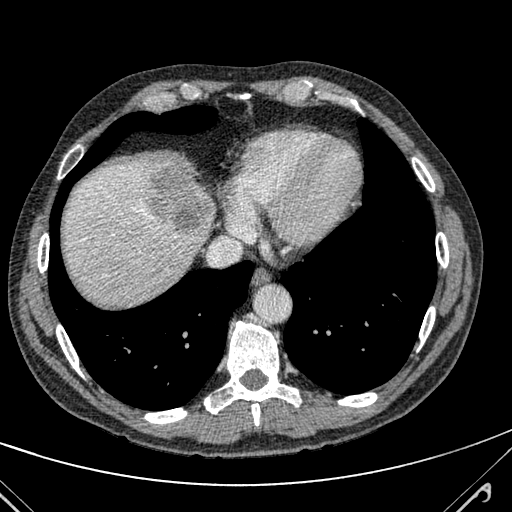 CT slice. Image size 512x512.
The liver lies within rect(64, 160, 213, 304). 2 focal liver lesion regions are located at rect(152, 166, 206, 233); rect(149, 198, 165, 213).